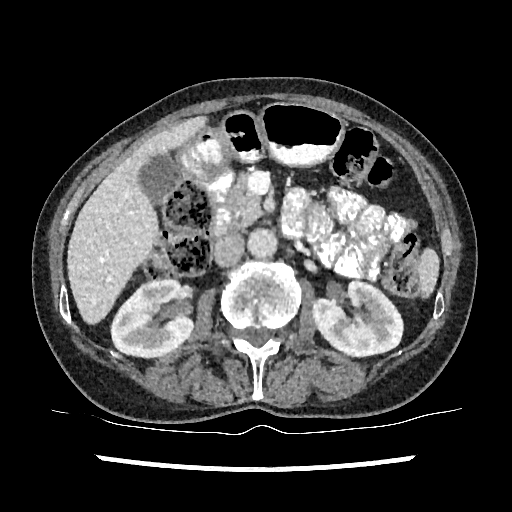

Computed tomography.

The liver appears at (x1=68, y1=116, x2=204, y2=323). 2 kidney regions appear at (x1=112, y1=277, x2=193, y2=356), (x1=314, y1=281, x2=403, y2=355).